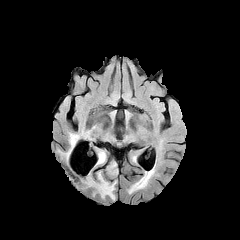
FLAIR MR.
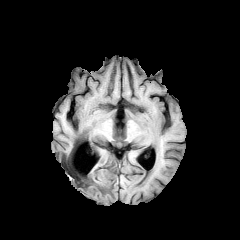
T1-weighted MR.
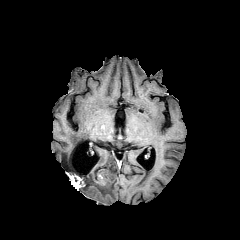
Post-contrast T1-weighted magnetic resonance.
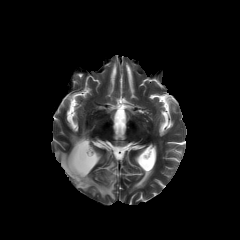
Same slice, T2-weighted MRI.
Brain. 240x240 px.
4 edema regions appear at bbox=[85, 162, 117, 198]; bbox=[61, 133, 81, 163]; bbox=[138, 171, 152, 183]; bbox=[96, 150, 106, 163]. The non-enhancing tumor core is at bbox=[80, 177, 89, 187].